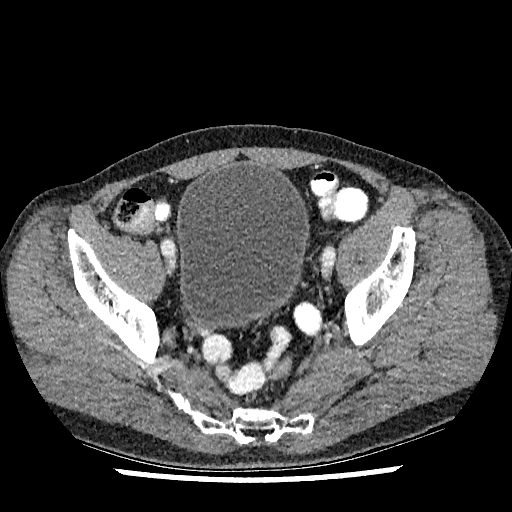
Pelvis | CT scan slice
The urinary bladder is bounded by box(179, 164, 307, 328).